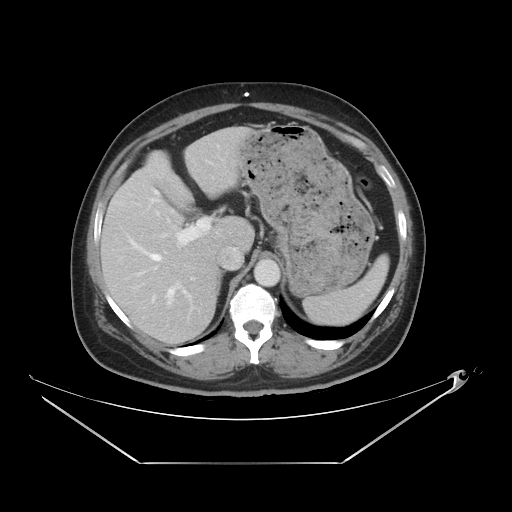
Image size 512x512. CT scan slice. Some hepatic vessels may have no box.
Hepatic vessel: x1=152, y1=255, x2=159, y2=259; x1=177, y1=232, x2=187, y2=243.